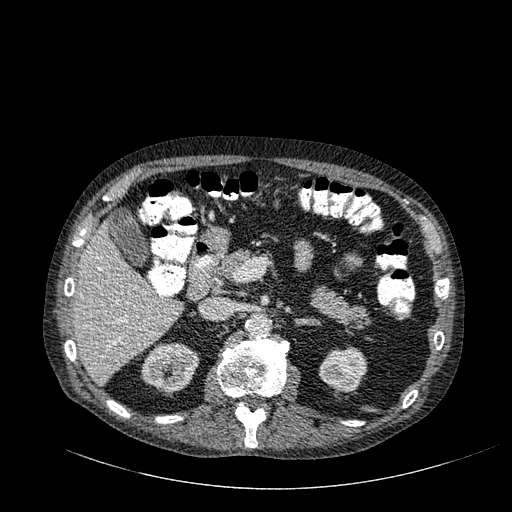

Abdomen. CT scan slice. <segmentation>
  <kidney>[x1=141, y1=342, x2=199, y2=394], [x1=319, y1=347, x2=367, y2=392]</kidney>
  <liver>[x1=73, y1=222, x2=182, y2=384]</liver>
</segmentation>